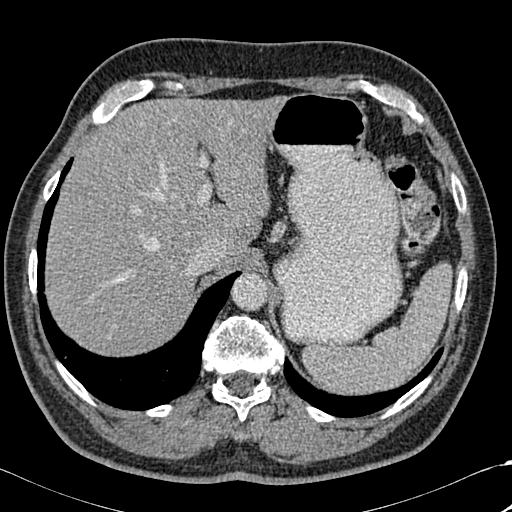

Computed tomography, Liver, 512x512 px
{"lung": ["bbox(37, 158, 240, 410)", "bbox(284, 347, 443, 417)"], "liver": ["bbox(221, 259, 236, 263)", "bbox(45, 98, 279, 355)"], "focal_liver_lesion": ["bbox(123, 147, 136, 153)"], "bone": ["bbox(361, 82, 422, 122)", "bbox(451, 175, 465, 211)", "bbox(455, 269, 467, 309)", "bbox(43, 172, 59, 199)", "bbox(202, 316, 283, 420)", "bbox(384, 378, 429, 416)", "bbox(57, 363, 93, 404)", "bbox(147, 405, 171, 416)", "bbox(93, 80, 152, 123)", "bbox(307, 407, 332, 421)", "bbox(28, 250, 36, 292)"]}